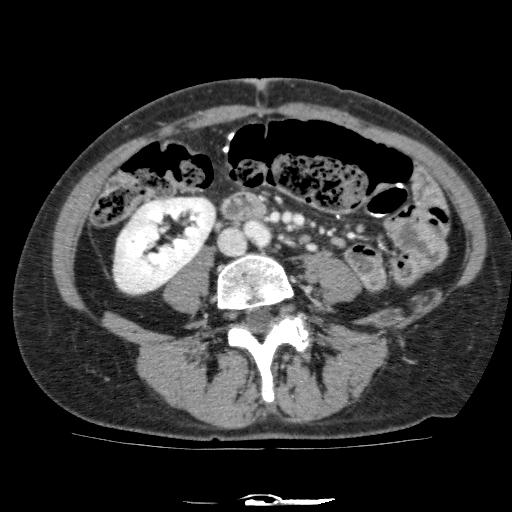

Computed tomography
Kidney — bbox=[114, 198, 214, 292].